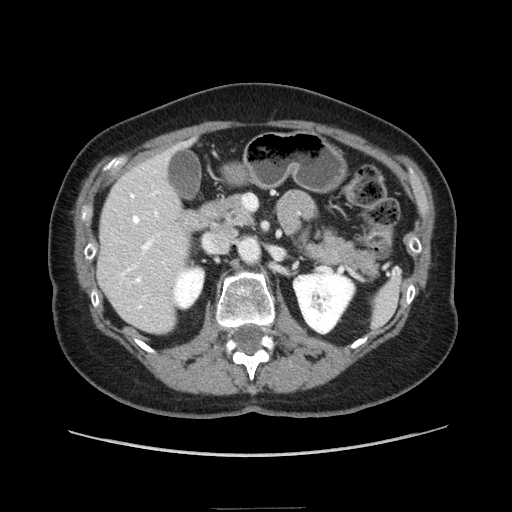

Computed tomography | Abdomen
2 pancreas regions appear at 206:196:252:226, 302:230:377:277. The pancreatic tumor is bounded by 305:244:313:250.